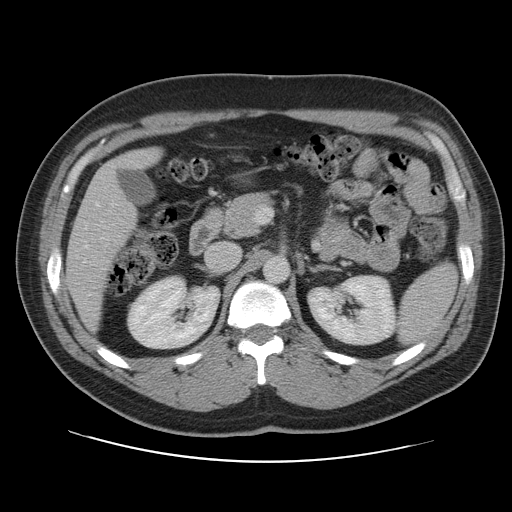 Computed tomography
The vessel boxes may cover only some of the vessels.
Hepatic vessel: box=[84, 319, 92, 326]; box=[93, 286, 99, 288]; box=[89, 308, 97, 317]; box=[84, 243, 87, 247]; box=[115, 241, 116, 242]; box=[107, 160, 121, 167]; box=[96, 202, 98, 205].